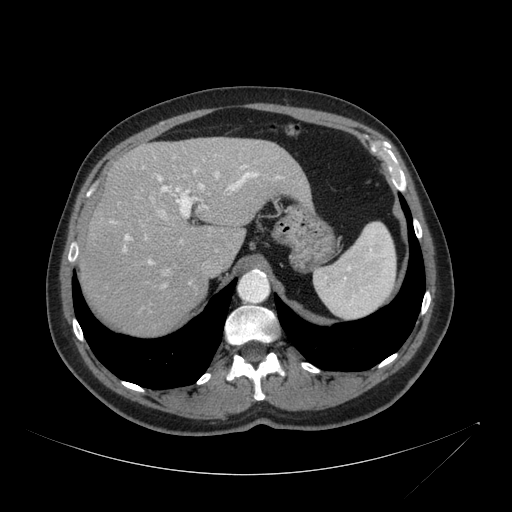

CT.

liver:
  - <box>80,138,310,335</box>